Brain | Slice 63 of 155
FLAIR MR image.
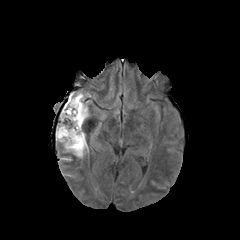
T1-weighted magnetic resonance.
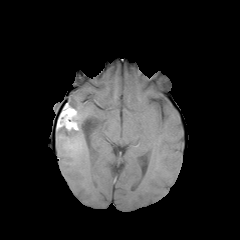
Post-contrast T1-weighted MR.
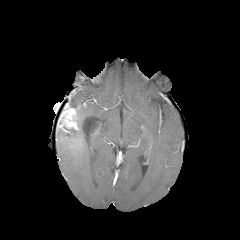
T2-weighted MRI.
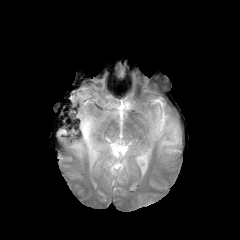
edema: (x1=56, y1=90, x2=95, y2=157) | enhancing tumor: (x1=62, y1=108, x2=77, y2=129) | non-enhancing tumor core: (x1=62, y1=102, x2=70, y2=113), (x1=72, y1=114, x2=80, y2=129), (x1=57, y1=113, x2=65, y2=128), (x1=82, y1=122, x2=89, y2=142)